512x512 px | CT scan slice

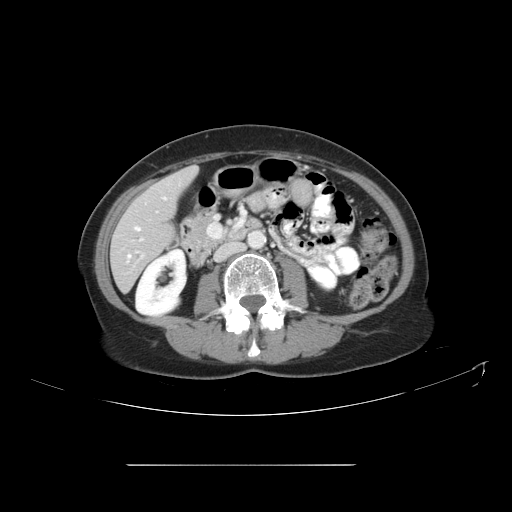
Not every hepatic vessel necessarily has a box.
Hepatic vessel: bounding box left=135, top=226, right=140, bottom=230; left=163, top=197, right=166, bottom=199; left=127, top=254, right=130, bottom=257; left=140, top=238, right=143, bottom=240; left=135, top=251, right=139, bottom=252; left=140, top=253, right=143, bottom=257.